Image size 512x512 | CT slice | Abdomen
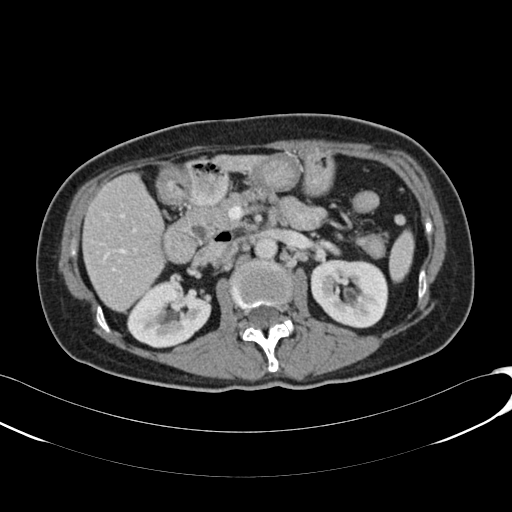 Kidney: bounding box x1=312, y1=261, x2=386, y2=326; x1=128, y1=281, x2=209, y2=346.
Liver: bounding box x1=83, y1=173, x2=164, y2=310; x1=213, y1=155, x2=264, y2=169.